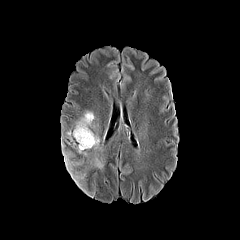
FLAIR MRI.
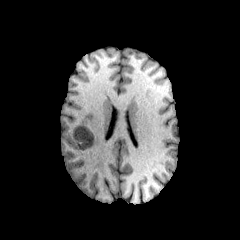
T1-weighted magnetic resonance.
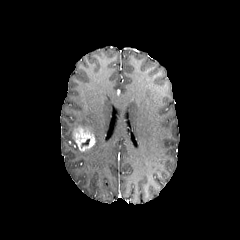
Post-contrast T1-weighted MRI of the same slice.
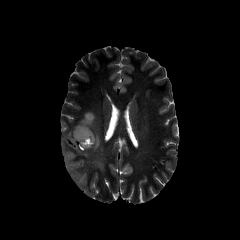
T2-weighted magnetic resonance.
Brain.
Edema: box=[91, 131, 103, 168]; box=[74, 112, 94, 131]; box=[67, 131, 88, 156]; box=[62, 151, 85, 186].
Enhancing tumor: box=[73, 125, 94, 151].